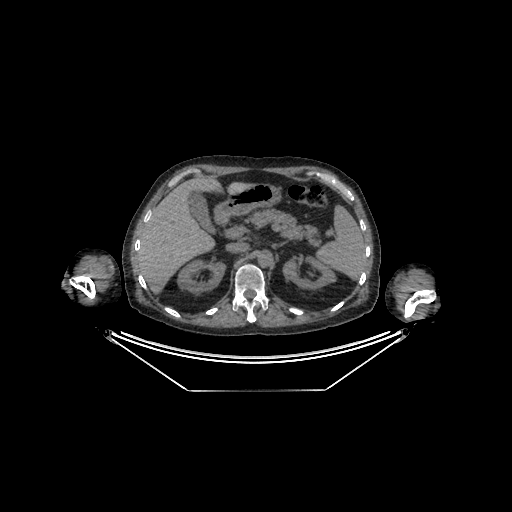 Abdomen. CT slice.
kidney: 177,259,225,293; 282,256,336,289 | liver: 228,182,254,194; 136,176,221,293